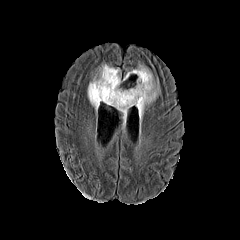
FLAIR magnetic resonance.
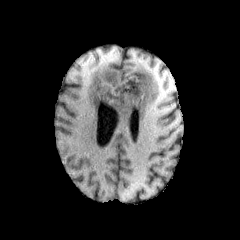
T1-weighted magnetic resonance.
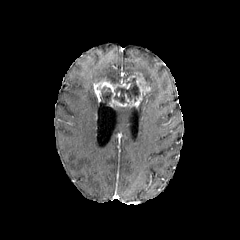
Post-contrast T1-weighted MRI.
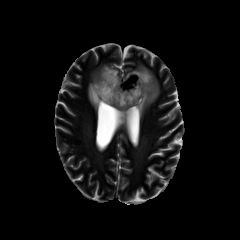
T2-weighted MR of the same slice.
Brain
Enhancing tumor — region(93, 73, 150, 107).
Edema — region(88, 64, 121, 115); region(123, 64, 159, 118); region(115, 106, 128, 123).
Non-enhancing tumor core — region(100, 87, 112, 103); region(113, 77, 140, 104).